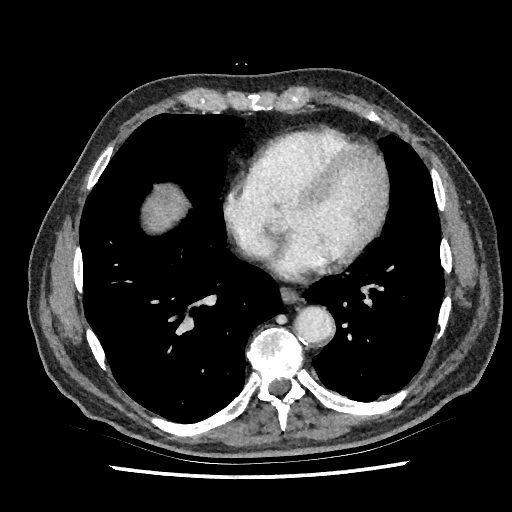
Abdomen, CT scan slice, Image size 512x512
Segmented structures:
* liver: x1=145 y1=187 x2=185 y2=230
* hepatic lesion: x1=152 y1=187 x2=170 y2=205, x1=144 y1=207 x2=151 y2=221